Pelvis, Slice index 8, 320x320
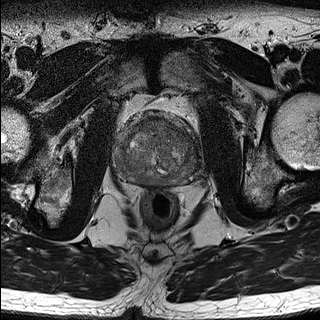
T2-weighted MRI.
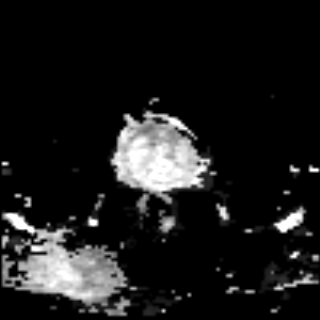
ADC MR image.
Prostate transition zone at 121, 112, 195, 175.
Prostate peripheral zone at 114, 112, 198, 185.